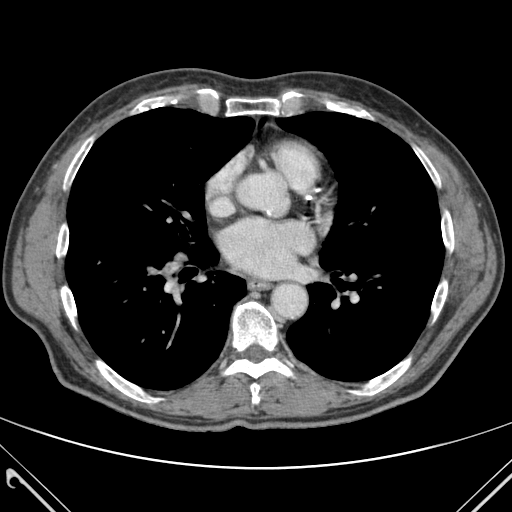

Image size 512x512; CT scan slice
15 bone regions appear at [x1=233, y1=302, x2=276, y2=350], [x1=415, y1=148, x2=440, y2=185], [x1=251, y1=383, x2=259, y2=402], [x1=351, y1=358, x2=410, y2=395], [x1=97, y1=361, x2=159, y2=402], [x1=64, y1=138, x2=92, y2=187], [x1=131, y1=97, x2=166, y2=111], [x1=441, y1=211, x2=453, y2=251], [x1=325, y1=102, x2=373, y2=118], [x1=61, y1=286, x2=76, y2=326], [x1=225, y1=92, x2=304, y2=115], [x1=56, y1=225, x2=68, y2=267], [x1=431, y1=281, x2=447, y2=319], [x1=224, y1=358, x2=291, y2=377], [x1=195, y1=89, x2=220, y2=101]. 2 lung regions are located at [x1=65, y1=107, x2=254, y2=389], [x1=277, y1=112, x2=444, y2=381].